CT scan slice | Field of view 370 mm wide, 5.00 mm slice spacing

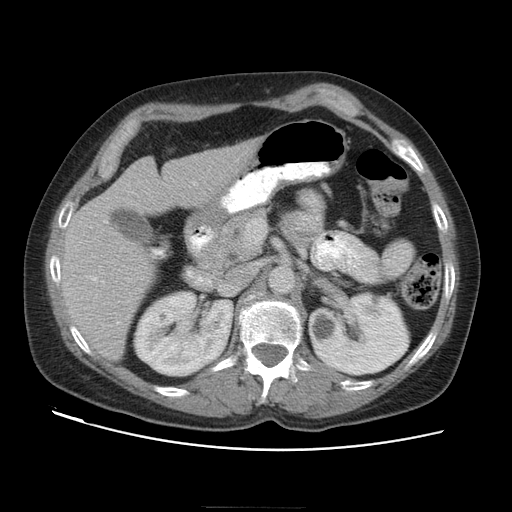

pancreas: region(196, 206, 270, 279)